Slice 98 of 155. Field of view 240x240 mm.
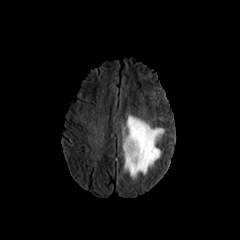
FLAIR MR.
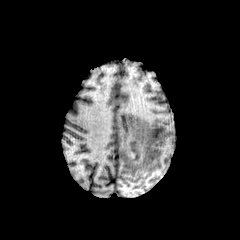
T1-weighted MR.
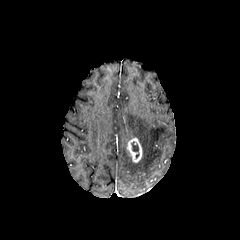
Post-contrast T1-weighted MRI of the same slice.
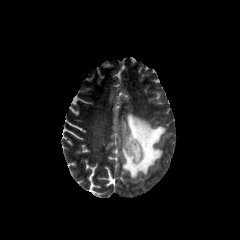
T2-weighted MR of the same slice.
Enhancing tumor = 126, 139, 141, 161.
Edema = 120, 113, 165, 181.